MR
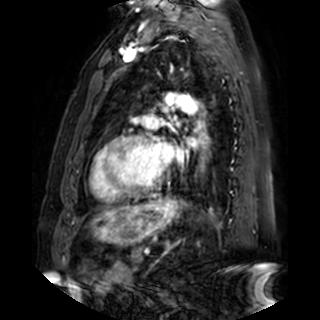 Left atrium: bounding box 186 136 197 146, 150 142 174 164.